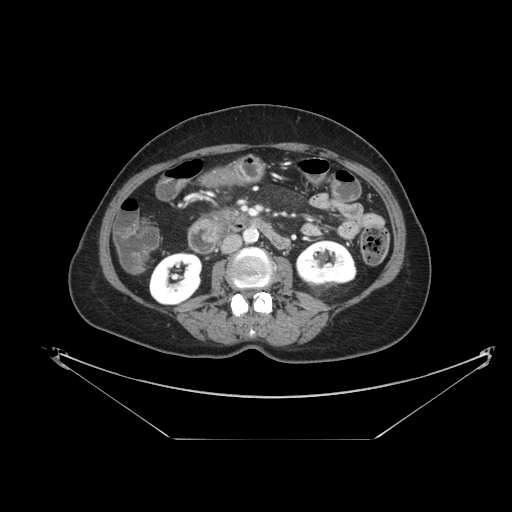
Abdomen, 512x512 px, CT scan slice
pancreas: 212 209 241 224